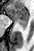
MR | Hippocampus
The posterior hippocampus is located at box(16, 21, 27, 29). The anterior hippocampus appears at box(8, 5, 28, 21).